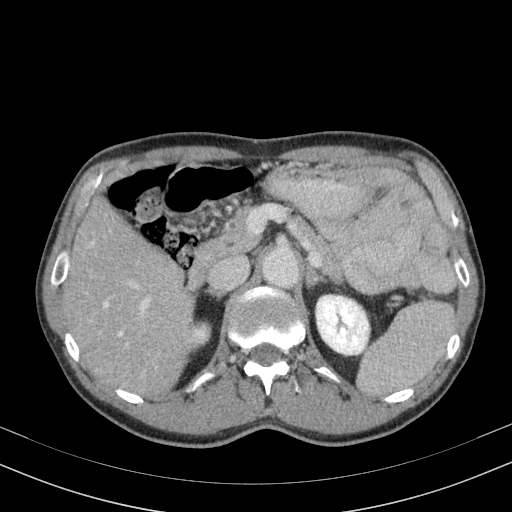 CT scan slice; Liver; 512x512
Liver: 64,195,195,396.
Kidney: 316,296,368,354.